Liver, Computed tomography, Slice 53 of 168, Image size 512x512
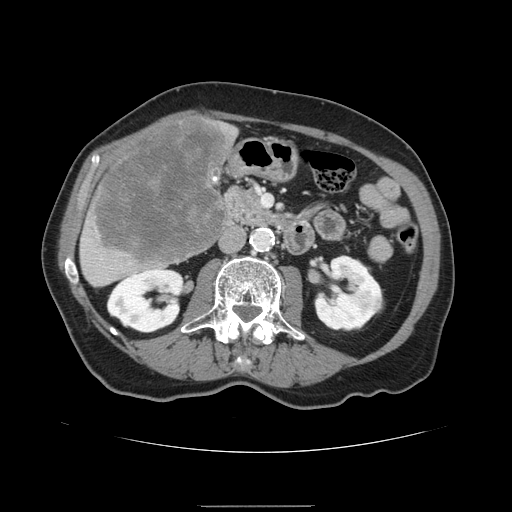 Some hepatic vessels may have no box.
Liver tumor = left=91, top=119, right=229, bottom=265.